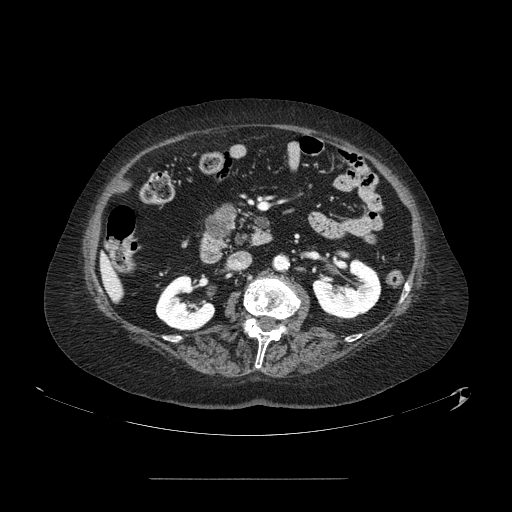

512x512. CT image. pancreatic tumor: box=[205, 207, 233, 239]